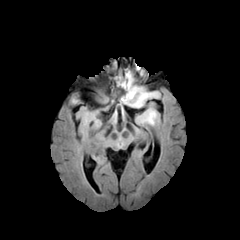
FLAIR MR.
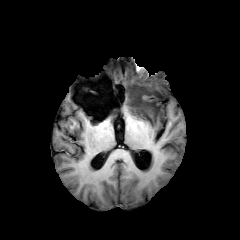
T1-weighted MRI.
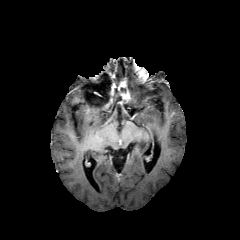
Post-contrast T1-weighted MR image.
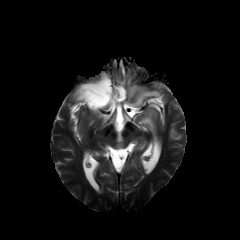
Same slice, T2-weighted magnetic resonance.
Brain
Enhancing tumor — (left=120, top=78, right=131, bottom=104).
Edema — (left=125, top=70, right=164, bottom=129).
Non-enhancing tumor core — (left=96, top=88, right=110, bottom=106), (left=110, top=83, right=134, bottom=107), (left=118, top=86, right=125, bottom=101), (left=132, top=70, right=145, bottom=95).